Slice index 446; Abdomen; CT; Image size 512x512

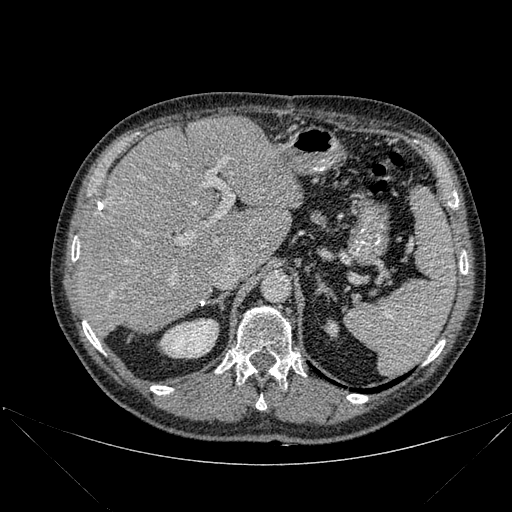
<segmentation>
  <lung><bbox>357, 375, 405, 393</bbox></lung>
  <liver><bbox>76, 116, 301, 338</bbox></liver>
  <kidney><bbox>161, 319, 218, 357</bbox>, <bbox>327, 323, 337, 335</bbox></kidney>
  <bone><bbox>347, 394, 367, 403</bbox>, <bbox>150, 386, 172, 394</bbox>, <bbox>256, 394, 266, 409</bbox>, <bbox>425, 340, 444, 363</bbox>, <bbox>71, 241, 79, 261</bbox>, <bbox>460, 259, 468, 274</bbox>, <bbox>215, 307, 302, 385</bbox>, <bbox>82, 321, 102, 351</bbox>, <bbox>450, 192, 458, 206</bbox></bone>
</segmentation>